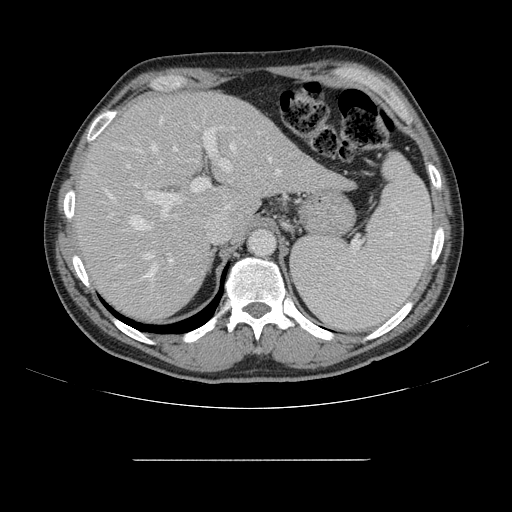

Liver; CT scan slice; 512x512 px

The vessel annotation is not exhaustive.
[15/25] hepatic vessel: <box>276,169,280,173</box>, <box>142,186,146,190</box>, <box>142,265,156,278</box>, <box>219,158,231,170</box>, <box>134,148,142,151</box>, <box>191,176,211,191</box>, <box>130,215,150,229</box>, <box>152,144,156,151</box>, <box>159,118,162,123</box>, <box>203,127,216,158</box>, <box>106,188,115,200</box>, <box>168,254,172,262</box>, <box>147,191,176,210</box>, <box>146,253,152,258</box>, <box>230,144,235,149</box>